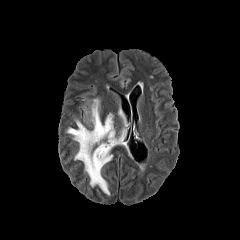
FLAIR MRI.
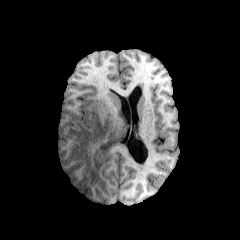
T1-weighted MR image.
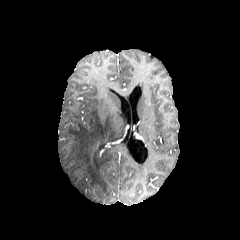
Post-contrast T1-weighted magnetic resonance.
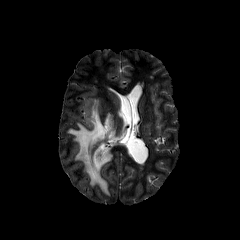
Same slice, T2-weighted magnetic resonance.
Brain.
Segmented structures:
* edema: (66,98,118,195), (119,124,128,138)